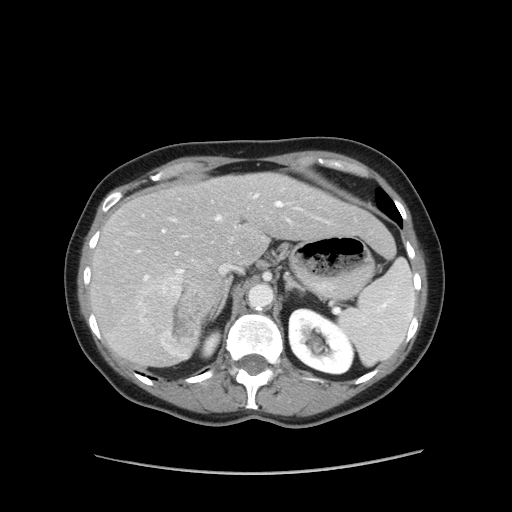
Computed tomography, Abdomen, 512x512
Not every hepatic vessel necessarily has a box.
hepatic vessel: 219,263,238,273; 316,217,327,222; 162,229,164,231; 176,252,178,254; 178,269,181,269; 287,219,290,222; 254,194,257,197; 275,202,283,206; 230,238,232,241; 170,217,175,221; 296,207,300,209; 137,250,139,252; 216,215,220,220 | liver tumor: 132,268,211,358